CT scan slice. Slice 17 of 30. 512x512. Abdomen.
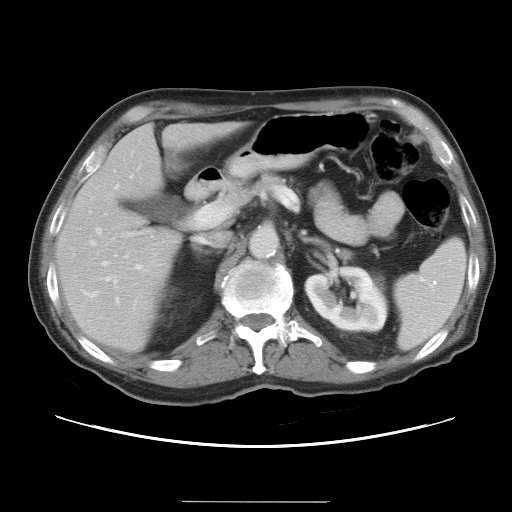 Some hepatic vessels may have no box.
Hepatic vessel at [137,296,139,297], [121,230,152,237], [115,298,118,304], [133,298,136,308], [151,261,155,263], [83,291,97,297].